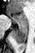 MRI slice. Medial temporal lobe. Image size 35x53. anterior_hippocampus:
  - 8 12 27 23
posterior_hippocampus:
  - 12 24 27 43